240x240 px | Field of view 240 mm wide, 1.00 mm slice spacing
FLAIR MRI.
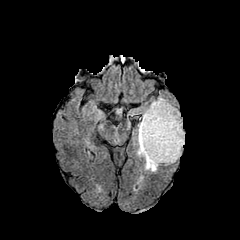
T1-weighted MR.
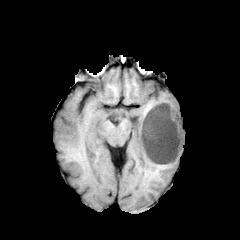
Post-contrast T1-weighted MR image.
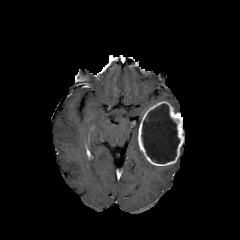
T2-weighted MRI.
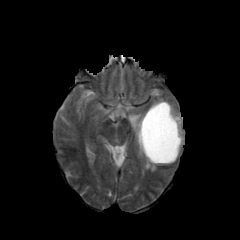
The non-enhancing tumor core lies within (x1=142, y1=104, x2=179, y2=163). 2 edema regions are bounded by (x1=129, y1=97, x2=168, y2=121), (x1=133, y1=130, x2=158, y2=172). The enhancing tumor lies within (x1=137, y1=101, x2=184, y2=165).